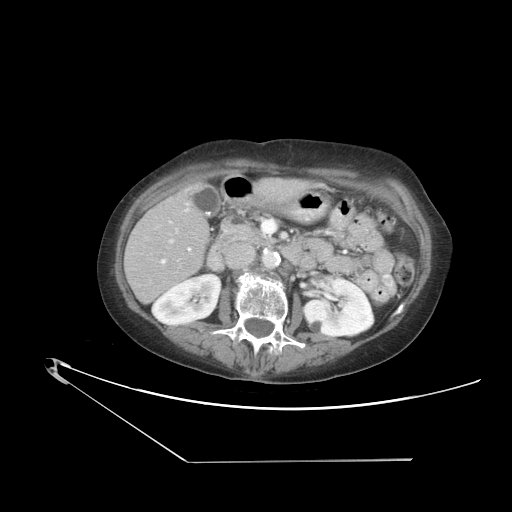
CT image; Image size 512x512

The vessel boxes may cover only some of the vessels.
{"hepatic_vessel": ["bbox=[170, 240, 172, 242]", "bbox=[169, 221, 171, 222]", "bbox=[161, 259, 165, 263]", "bbox=[176, 230, 177, 231]", "bbox=[188, 248, 190, 250]", "bbox=[185, 203, 188, 211]"]}